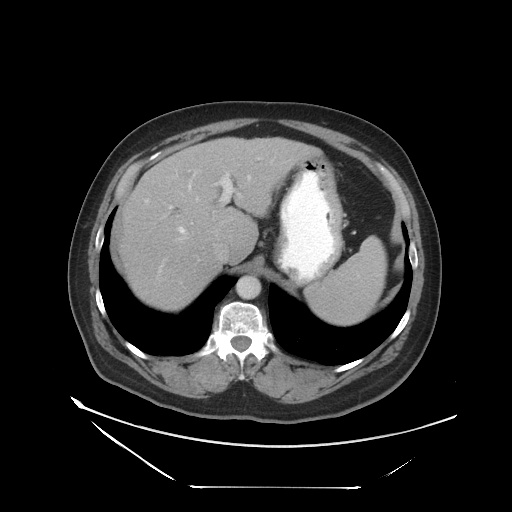 512x512 px. CT image.

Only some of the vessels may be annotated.
Segmented structures:
- hepatic vessel: l=224, t=173, r=229, b=180; l=175, t=226, r=188, b=241; l=169, t=206, r=171, b=208; l=191, t=222, r=192, b=223; l=188, t=180, r=191, b=189